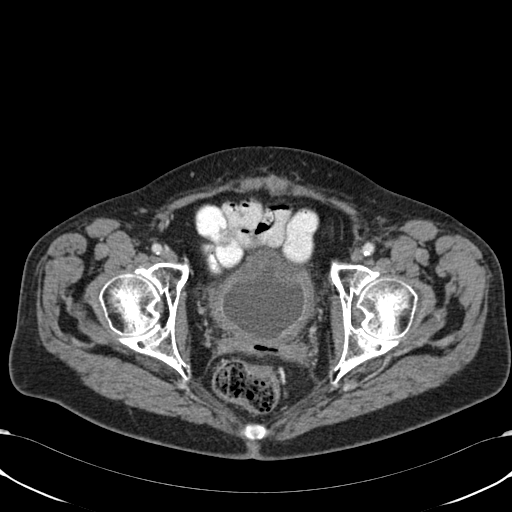
Computed tomography. Pelvis.
{
  "urinary_bladder": [
    "rect(224, 253, 303, 337)"
  ]
}